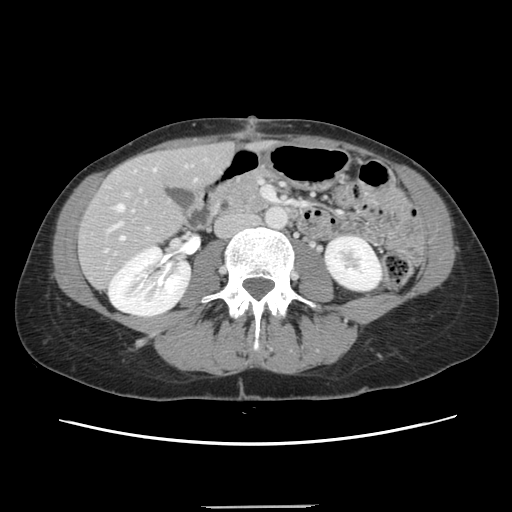

CT slice
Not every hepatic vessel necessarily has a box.
Hepatic vessel: box=[120, 236, 123, 239]; box=[194, 178, 195, 180]; box=[106, 222, 121, 232]; box=[185, 165, 191, 166]; box=[146, 228, 148, 229]; box=[153, 169, 154, 170]; box=[139, 189, 140, 190]; box=[104, 250, 106, 251]; box=[113, 203, 123, 210]; box=[125, 193, 128, 194].